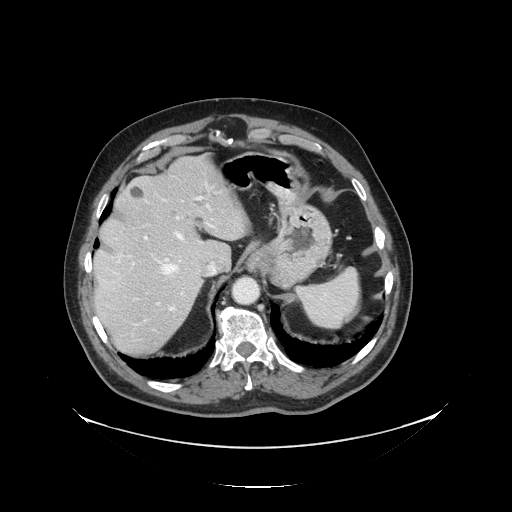
CT, Abdomen, 512x512 px

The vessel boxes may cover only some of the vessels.
hepatic_vessel:
  - 144:319:147:322
  - 177:217:178:219
  - 175:233:183:239
  - 210:264:214:266
  - 132:263:134:267
  - 118:256:121:262
  - 170:307:173:310
  - 196:197:202:200
  - 158:303:159:305
  - 164:259:168:266
  - 207:205:209:207
  - 199:281:202:286
  - 208:224:216:228
  - 207:186:212:190
  - 145:237:147:239
liver_tumor:
  - 130:186:142:197